Slice index 95, 240x240
FLAIR MR.
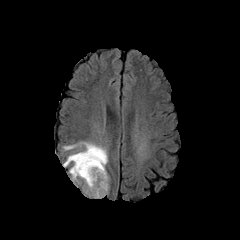
T1-weighted MRI.
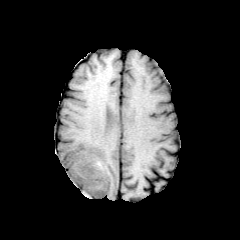
Post-contrast T1-weighted MR.
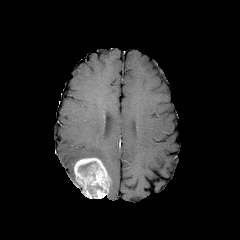
T2-weighted magnetic resonance.
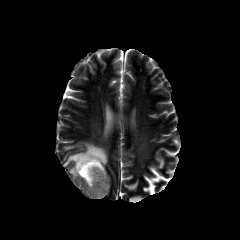
The edema is bounded by l=62, t=141, r=108, b=180. The enhancing tumor is at l=73, t=157, r=109, b=198.